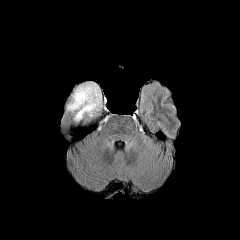
FLAIR magnetic resonance.
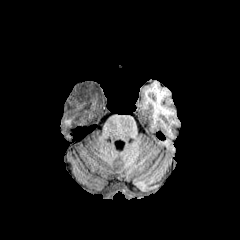
T1-weighted magnetic resonance.
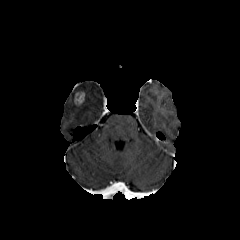
Post-contrast T1-weighted MR image of the same slice.
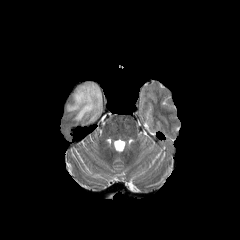
T2-weighted MR image.
Brain
edema:
  - <box>72,82,102,121</box>
  - <box>66,102,80,110</box>
enhancing_tumor:
  - <box>74,93,84,107</box>